CT scan slice | Liver | Field of view 335 mm wide, 1.00 mm slice spacing | Slice 289 of 455

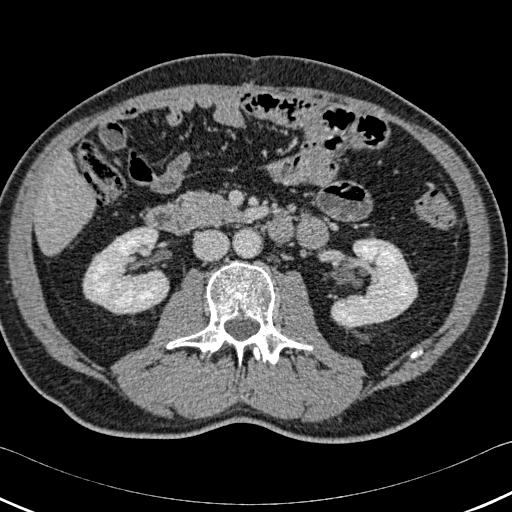

<segmentation>
  <liver>[x1=35, y1=155, x2=95, y2=254]</liver>
  <bone>[x1=167, y1=261, x2=312, y2=365]</bone>
  <kidney>[x1=84, y1=227, x2=168, y2=312], [x1=332, y1=239, x2=416, y2=325]</kidney>
</segmentation>